FLAIR MR image.
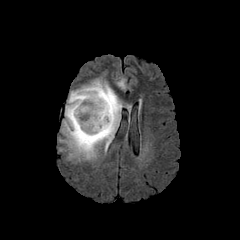
T1-weighted MRI.
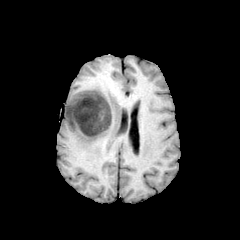
Post-contrast T1-weighted MRI.
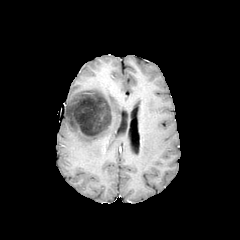
T2-weighted MR.
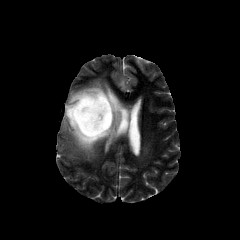
Edema — bbox=[60, 79, 122, 158].
Non-enhancing tumor core — bbox=[67, 92, 111, 145]; bbox=[92, 82, 116, 98].